Head
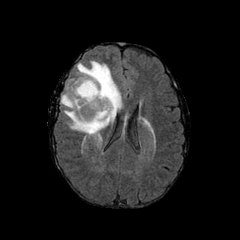
FLAIR MRI.
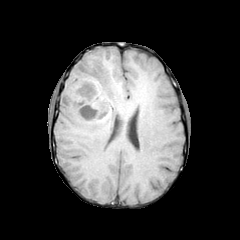
T1-weighted magnetic resonance of the same slice.
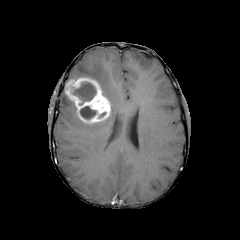
Post-contrast T1-weighted magnetic resonance.
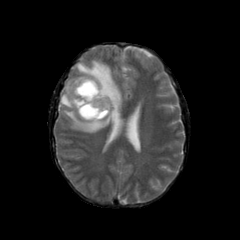
T2-weighted MR image of the same slice.
The enhancing tumor lies within box=[64, 77, 110, 123]. The edema is bounded by box=[61, 60, 122, 134]. 2 non-enhancing tumor core regions are bounded by box=[80, 106, 96, 119]; box=[73, 81, 96, 105].